CT. Image size 512x512. Slice 570 of 871.
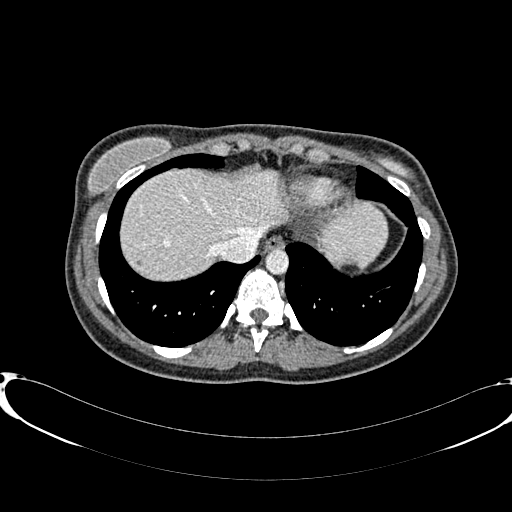
Annotated regions:
- liver: 322, 204, 386, 266; 121, 169, 287, 279